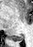

MRI
Posterior hippocampus = x1=13 y1=35 x2=23 y2=40.